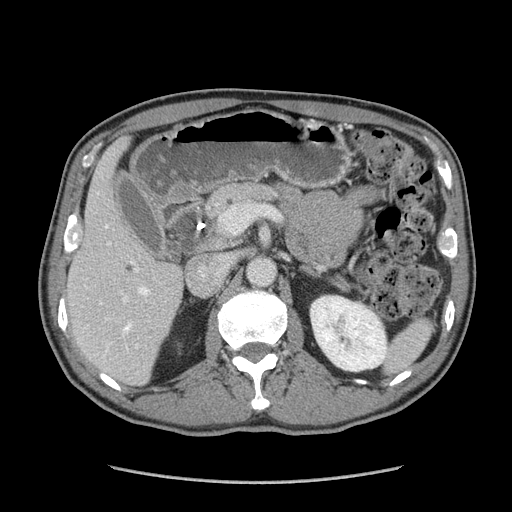
512x512 px | CT slice | Abdomen
The pancreas is located at (x1=166, y1=181, x2=279, y2=261). The pancreatic tumor lies within (x1=178, y1=211, x2=217, y2=246).